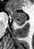 Medial temporal lobe | MR image | 34x49

<segmentation>
  <posterior_hippocampus>(15,21,24,25)</posterior_hippocampus>
  <anterior_hippocampus>(7,8,26,20)</anterior_hippocampus>
</segmentation>